512x512 px, CT slice

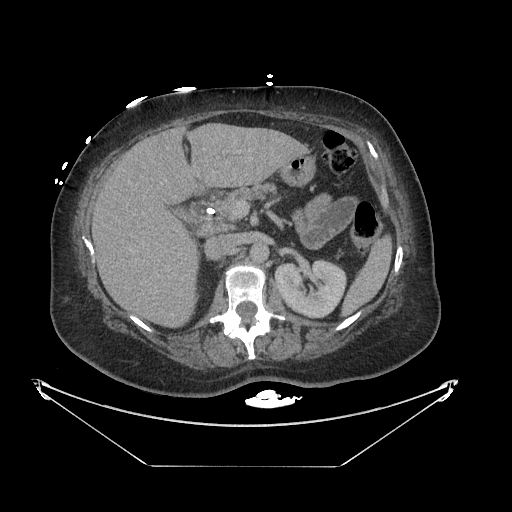

The pancreas is located at 223 184 275 212.